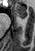

MRI

{
  "anterior_hippocampus": [
    "[14, 6, 27, 18]"
  ]
}